Image width 369 mm | CT scan slice
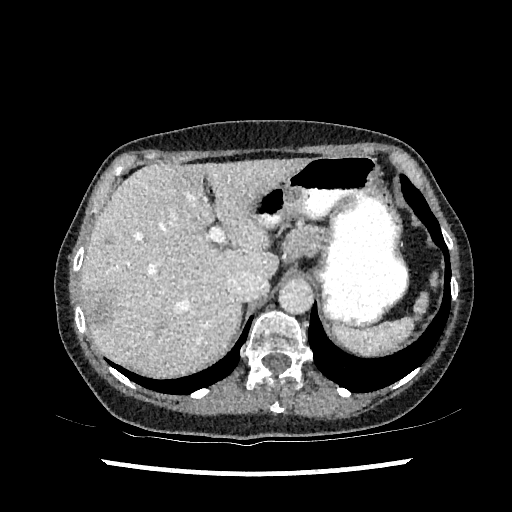 Liver: bounding box (81,159,303,375).
Liver lesion: bounding box (156,322,166,332), (174,171,200,191), (104,237,114,245), (84,287,116,327).